Image size 512x512; Image width 437 mm; Abdomen; CT image

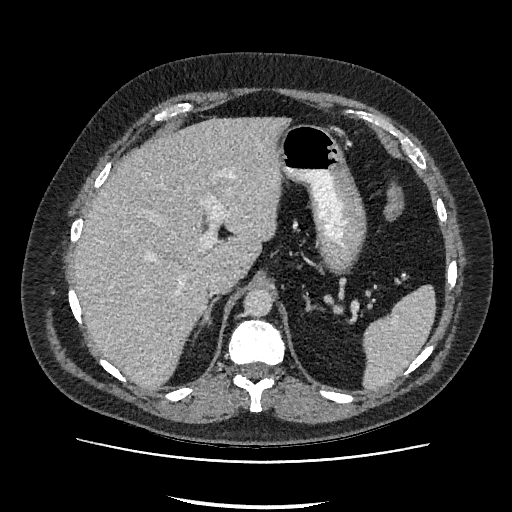
• liver: [76, 118, 287, 387]